Slice index 22; MRI; Image size 36x53; Hippocampus

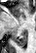
• posterior hippocampus: l=15, t=30, r=26, b=46